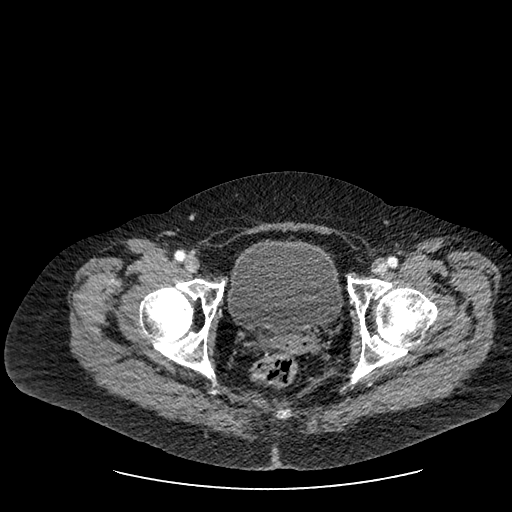

CT slice, Pelvis
{
  "urinary_bladder": [
    "227, 241, 342, 337"
  ]
}